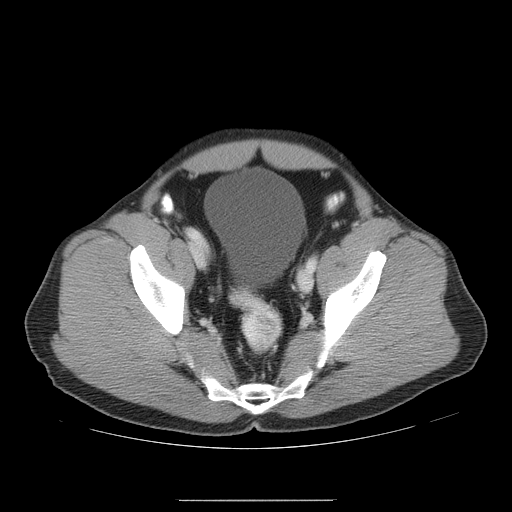
CT | 512x512 px
The colon tumor appears at bbox=[242, 315, 264, 348].